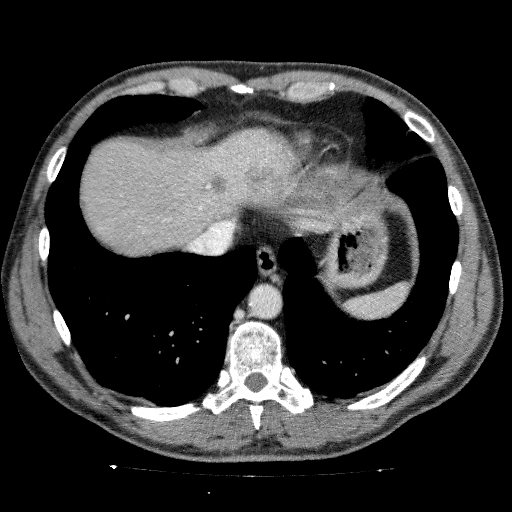

Computed tomography
<segmentation>
  <hepatic_lesion>x1=143, y1=243, x2=153, y2=251; x1=242, y1=166, x2=274, y2=189; x1=203, y1=172, x2=230, y2=194</hepatic_lesion>
  <liver>x1=81, y1=126, x2=296, y2=257</liver>
</segmentation>